Field of view 34 mm wide, 1.00 mm slice spacing; MRI; 34x53 px
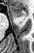 anterior_hippocampus:
  - bbox=[24, 11, 26, 20]
  - bbox=[10, 6, 22, 16]